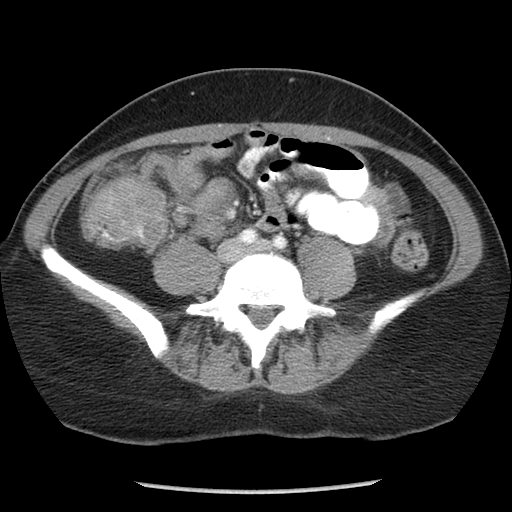
CT. <segmentation>
  <colon_tumor><box>89,175,167,243</box></colon_tumor>
</segmentation>